Liver, CT scan slice
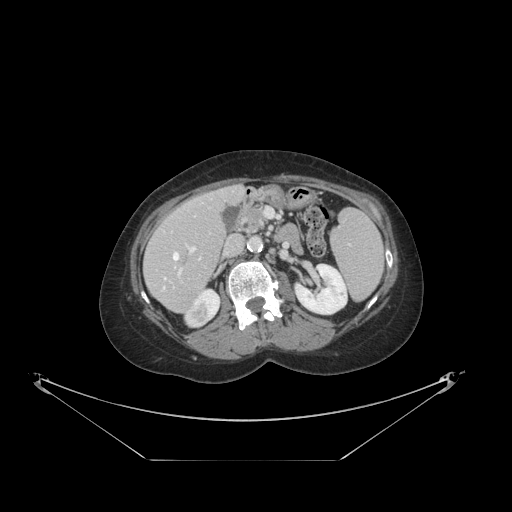 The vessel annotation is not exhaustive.
Hepatic vessel: (x1=188, y1=247, x2=194, y2=252), (x1=164, y1=278, x2=166, y2=279), (x1=162, y1=288, x2=164, y2=290), (x1=173, y1=252, x2=178, y2=259), (x1=179, y1=269, x2=181, y2=273).